240x240
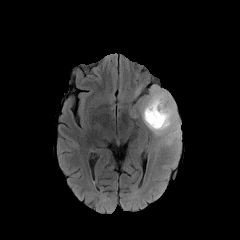
FLAIR MRI.
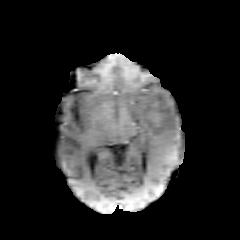
T1-weighted MR.
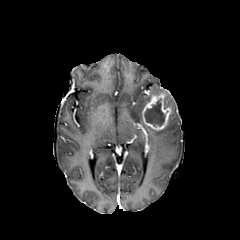
Post-contrast T1-weighted MR.
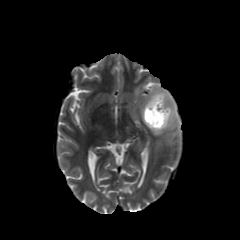
T2-weighted MR.
Enhancing tumor at (142, 90, 172, 130).
Non-enhancing tumor core at (145, 101, 165, 126).
Edema at (145, 93, 181, 155), (137, 84, 168, 121), (133, 85, 143, 97).